Head. 240x240 px.
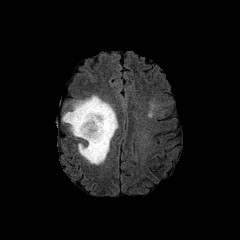
FLAIR MRI.
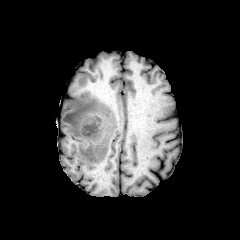
T1-weighted MRI of the same slice.
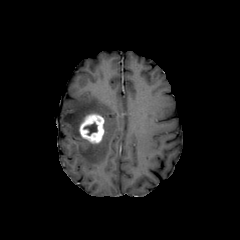
Same slice, post-contrast T1-weighted MR.
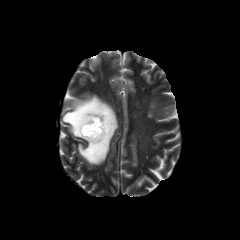
T2-weighted MRI.
The enhancing tumor is located at 79 113 105 143. The non-enhancing tumor core is located at 85 124 96 134. The edema appears at 62 95 118 165.